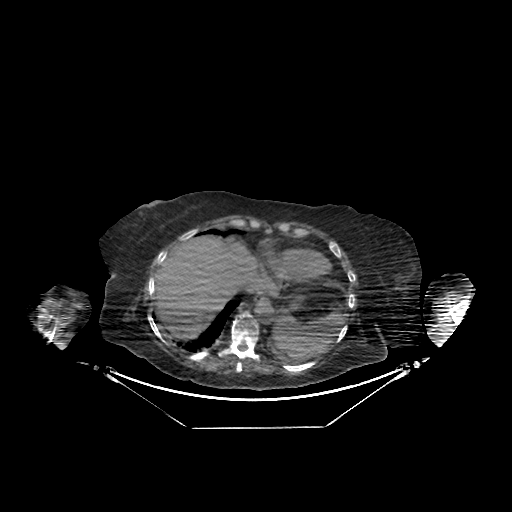
CT image

liver: region(154, 235, 258, 341)